FLAIR MRI.
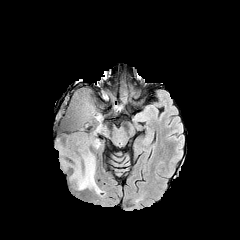
T1-weighted MRI.
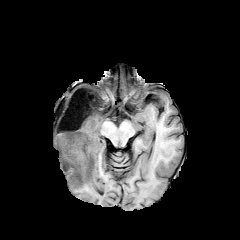
Post-contrast T1-weighted MRI.
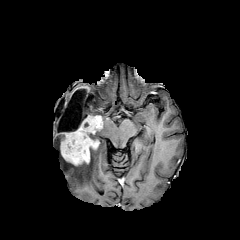
T2-weighted MR image.
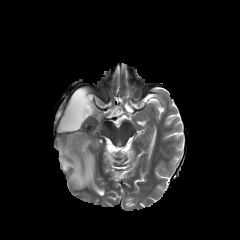
2 enhancing tumor regions are bounded by {"x1": 84, "y1": 115, "x2": 102, "y2": 131}, {"x1": 60, "y1": 130, "x2": 99, "y2": 165}. The edema is at {"x1": 60, "y1": 142, "x2": 101, "y2": 194}. 3 non-enhancing tumor core regions appear at {"x1": 80, "y1": 117, "x2": 95, "y2": 138}, {"x1": 72, "y1": 92, "x2": 101, "y2": 124}, {"x1": 67, "y1": 144, "x2": 78, "y2": 152}.